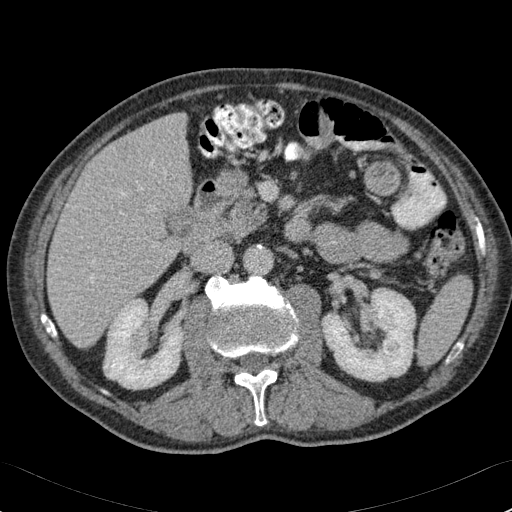

CT scan slice. 512x512.

* focal liver lesion: (118,143,134,159)
* kidney: (104,299,182,388), (322,288,415,380)
* liver: (48,114,190,347)